Computed tomography | Abdomen

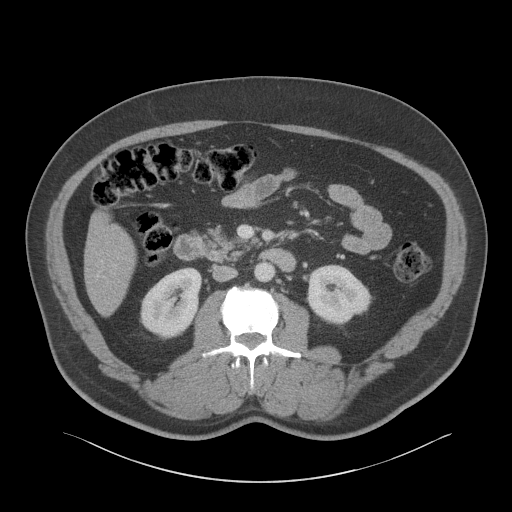 The liver is bounded by 85 215 135 312. 2 kidney regions are bounded by 141 269 200 336, 308 266 369 322.